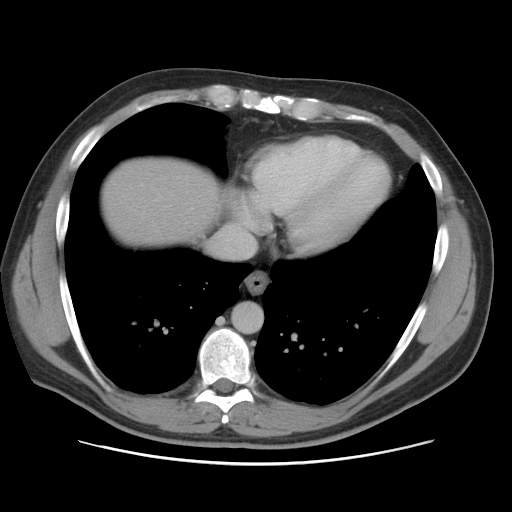

CT slice | 512x512 px

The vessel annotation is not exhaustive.
The hepatic vessel is bounded by 218,227,254,256.